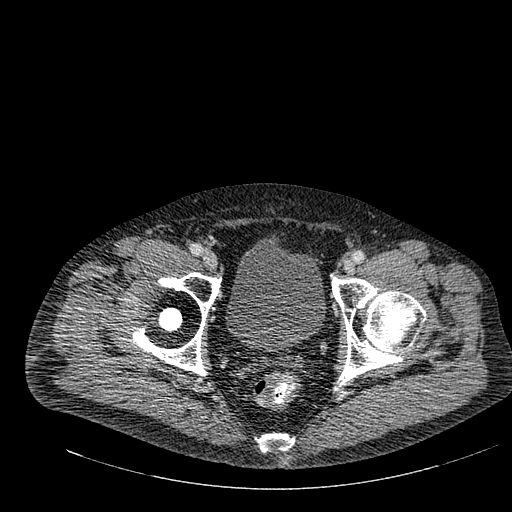 Lower abdomen; CT scan slice
The urinary bladder lies within x1=225, y1=237, x2=325, y2=351.